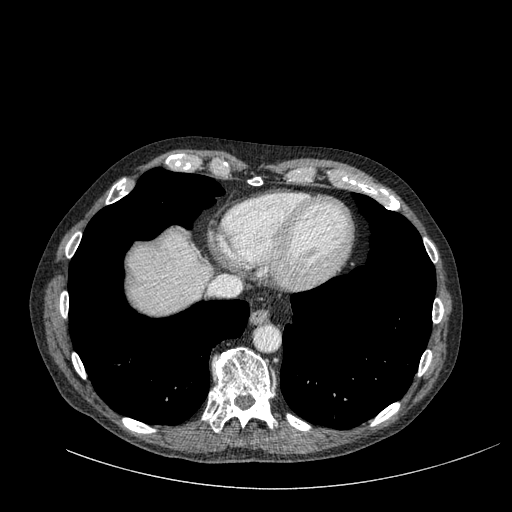
CT. Abdomen.

Liver: <bbox>129, 234, 206, 315</bbox>.